CT scan slice, Slice 447/455 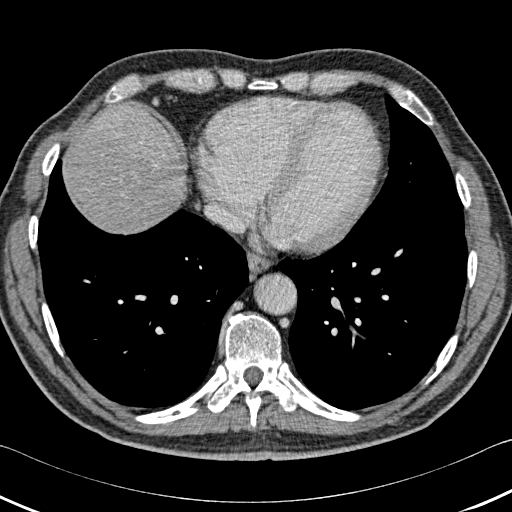
{"bone": ["106 82 128 102", "135 314 359 426", "42 303 62 356", "425 335 457 384", "468 251 477 287", "398 90 432 124", "456 173 470 208", "42 144 59 175", "28 216 37 248", "248 80 277 89"], "lung": ["271 92 468 410", "37 158 250 408"], "liver": ["76 110 179 233"]}